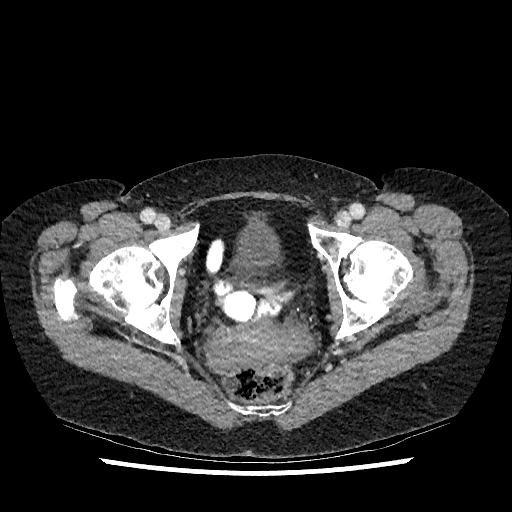

CT image; 512x512

Urinary bladder: bounding box 217:210:289:289.